FLAIR MR.
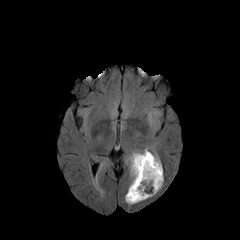
T1-weighted MR image.
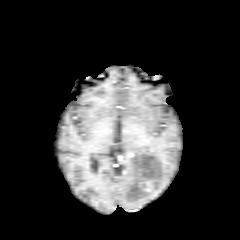
Post-contrast T1-weighted MRI.
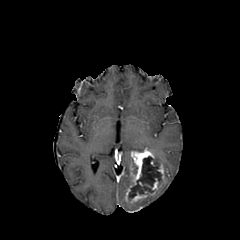
T2-weighted magnetic resonance.
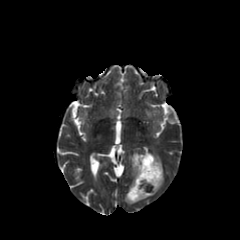
Head
* enhancing tumor: (x1=151, y1=178, x2=158, y2=190), (x1=126, y1=148, x2=155, y2=203)
* non-enhancing tumor core: (x1=128, y1=156, x2=161, y2=200)
* edema: (x1=145, y1=146, x2=162, y2=168), (x1=127, y1=157, x2=136, y2=178)